CT scan slice, Liver, Slice 64/135

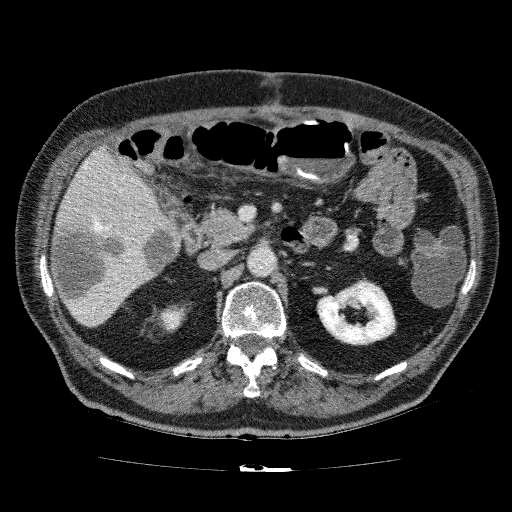
2 liver lesion regions are located at l=139, t=225, r=179, b=276; l=51, t=217, r=127, b=304. 2 kidney regions are located at l=317, t=280, r=395, b=344; l=160, t=306, r=184, b=330. The liver appears at l=56, t=143, r=183, b=327.